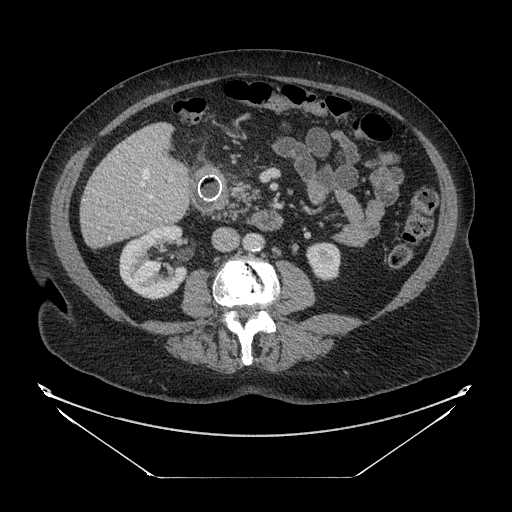

CT slice

Annotated regions:
* pancreas: box(220, 180, 256, 218)